Image size 512x512; Computed tomography; Liver

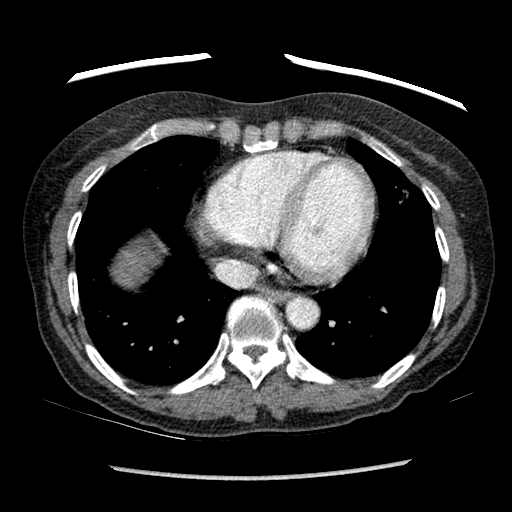

The liver is at <box>111,232,167,285</box>.